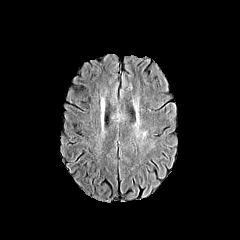
FLAIR MRI.
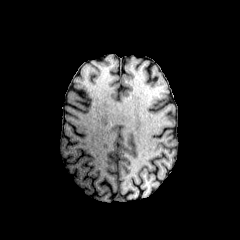
T1-weighted MRI.
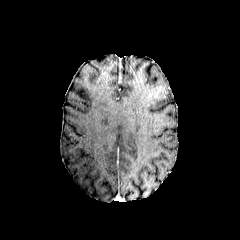
Post-contrast T1-weighted MR image of the same slice.
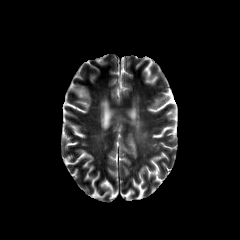
T2-weighted MR image.
Edema = [x1=140, y1=130, x2=147, y2=140].